CT scan slice; 512x512 px; Slice 318 of 343; Liver 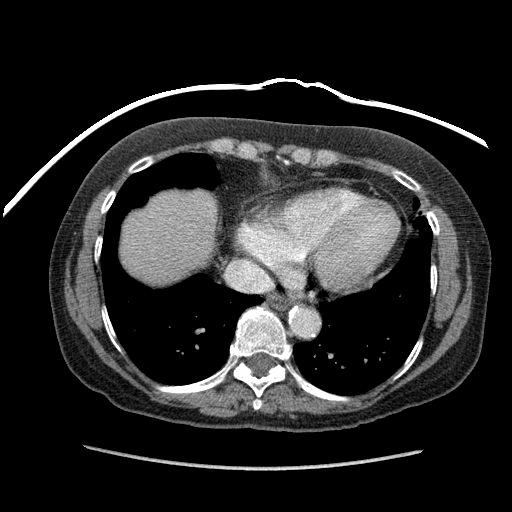

Liver: (121, 191, 217, 289).